Head
FLAIR MR image.
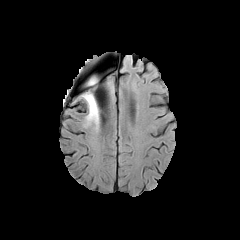
T1-weighted MR.
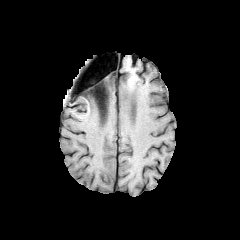
Post-contrast T1-weighted MR image.
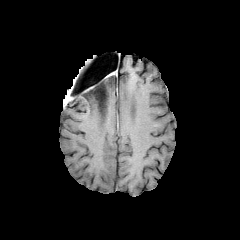
T2-weighted MRI.
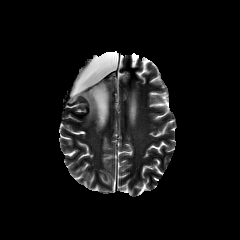
2 non-enhancing tumor core regions appear at (left=88, top=88, right=101, bottom=111), (left=88, top=77, right=96, bottom=87). 2 edema regions appear at (left=89, top=84, right=101, bottom=105), (left=80, top=90, right=101, bottom=129).